512x512, Liver, CT slice 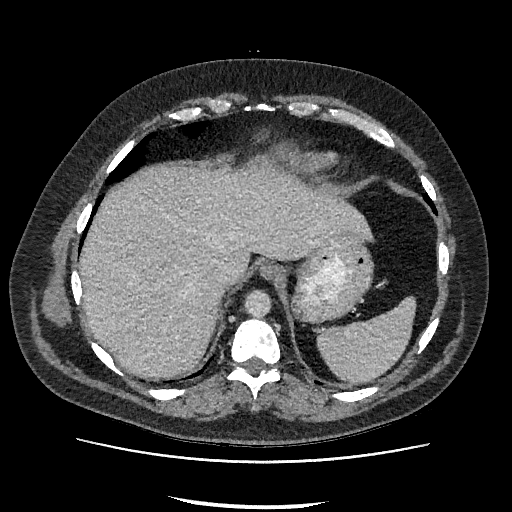
liver:
  - bbox=[80, 165, 371, 377]